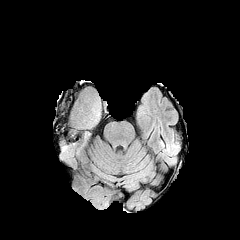
FLAIR magnetic resonance.
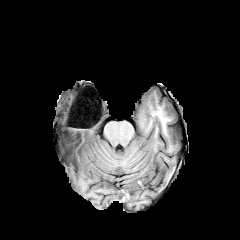
Same slice, T1-weighted MR.
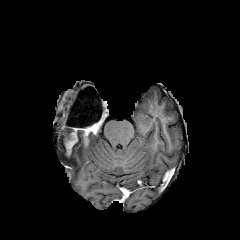
Post-contrast T1-weighted magnetic resonance of the same slice.
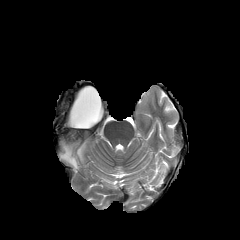
T2-weighted MR image.
edema: 62:146:75:164 | enhancing tumor: 66:142:73:154 | non-enhancing tumor core: 71:94:100:145